240x240 px
FLAIR MR image.
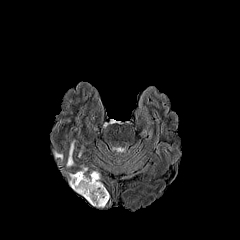
T1-weighted MR image.
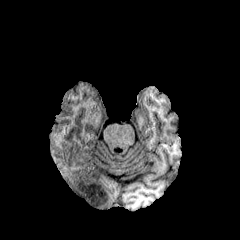
Post-contrast T1-weighted MRI.
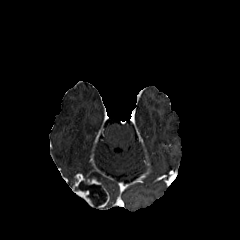
T2-weighted MRI.
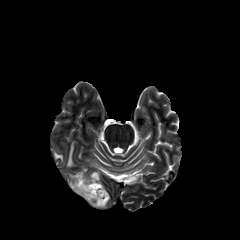
enhancing_tumor:
  - (87, 178, 100, 184)
  - (74, 189, 93, 207)
  - (72, 172, 85, 190)
non-enhancing_tumor_core:
  - (70, 174, 77, 187)
  - (74, 176, 108, 208)
edema:
  - (90, 172, 99, 180)
  - (67, 141, 75, 166)
  - (53, 150, 63, 160)